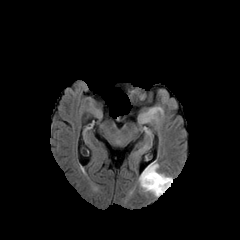
FLAIR MR.
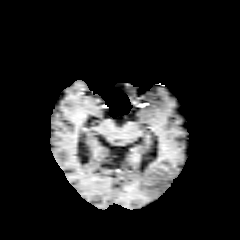
T1-weighted MR image.
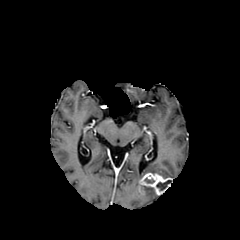
Same slice, post-contrast T1-weighted magnetic resonance.
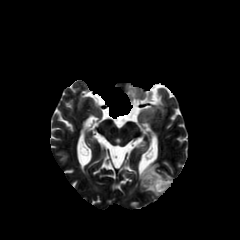
Same slice, T2-weighted MR image.
Brain, Image size 240x240
<segmentation>
  <enhancing_tumor>138:173:172:195</enhancing_tumor>
  <edema>144:187:160:197, 137:160:159:184</edema>
  <non-enhancing_tumor_core>157:180:172:190</non-enhancing_tumor_core>
</segmentation>